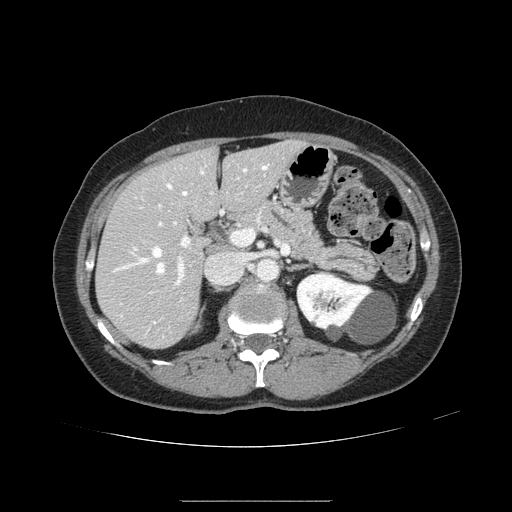
CT slice.

The pancreas lies within 207:199:378:281.